512x512, Computed tomography, Slice 391 of 751
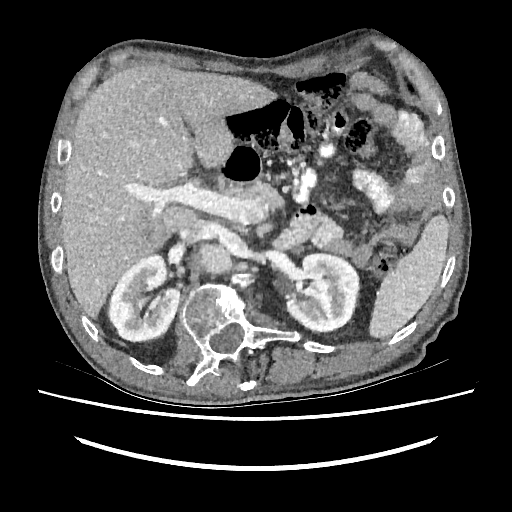 The liver is bounded by (62,66,276,317). The liver lesion is bounded by (142,229,151,240). 2 kidney regions are bounded by (287,254,358,331), (109,255,179,340).